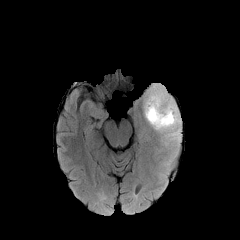
FLAIR MR.
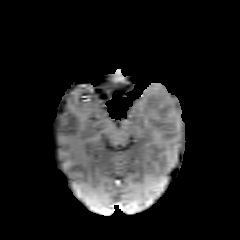
T1-weighted magnetic resonance.
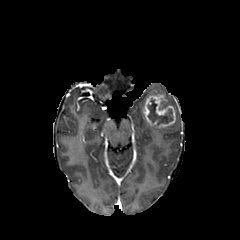
Post-contrast T1-weighted MRI.
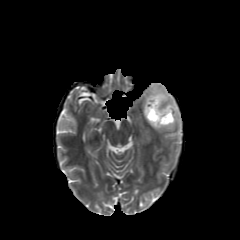
T2-weighted MRI.
<segmentation>
  <enhancing_tumor>rect(143, 94, 175, 128)</enhancing_tumor>
  <non-enhancing_tumor_core>rect(148, 99, 172, 124); rect(160, 100, 170, 108)</non-enhancing_tumor_core>
  <edema>rect(142, 83, 182, 169)</edema>
</segmentation>